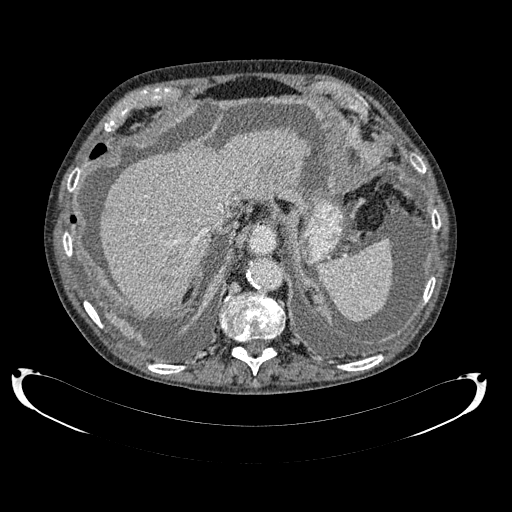
CT slice.

{"liver": [{"x1": 99, "y1": 127, "x2": 305, "y2": 311}]}